FLAIR MR.
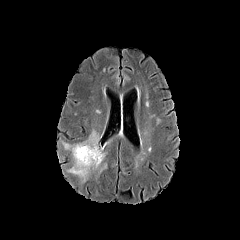
T1-weighted MR image.
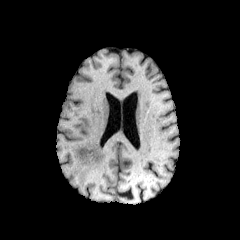
Post-contrast T1-weighted magnetic resonance.
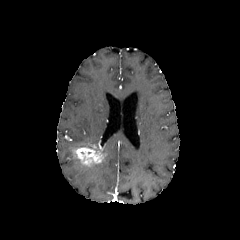
T2-weighted MRI.
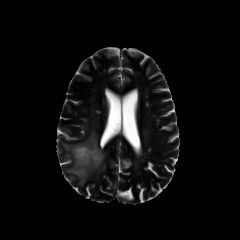
Brain.
{
  "enhancing_tumor": [
    "x1=73 y1=144 x2=102 y2=166"
  ],
  "edema": [
    "x1=63 y1=130 x2=106 y2=182"
  ]
}